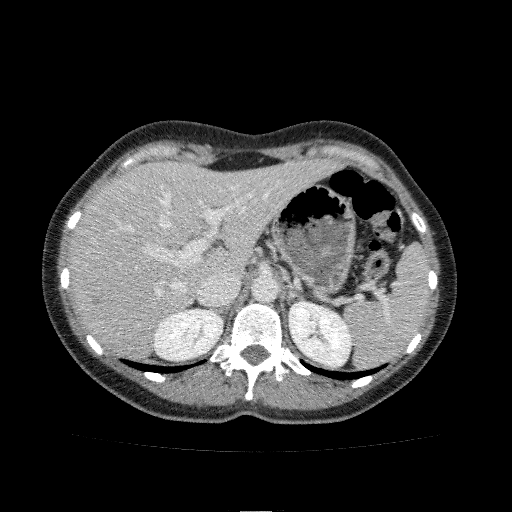 CT image, 512x512, Abdomen
Annotated regions:
- kidney: (x1=154, y1=309, x2=222, y2=360), (x1=289, y1=301, x2=351, y2=366)
- liver: (x1=68, y1=155, x2=337, y2=357)